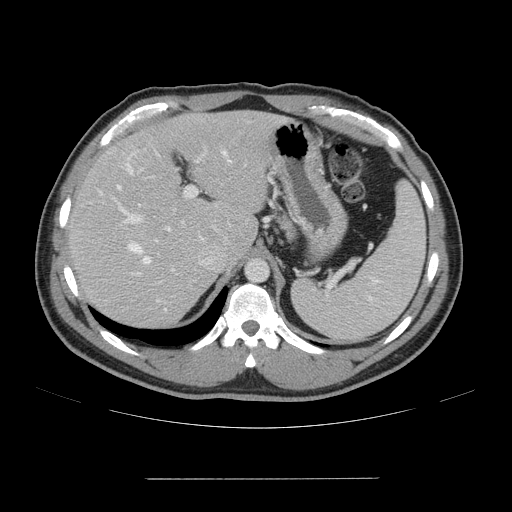 CT scan slice, Abdomen
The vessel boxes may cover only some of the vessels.
Hepatic vessel: box(127, 157, 130, 159); box(155, 240, 157, 241); box(128, 243, 141, 252); box(131, 153, 135, 156); box(114, 199, 140, 223); box(143, 257, 150, 263); box(98, 190, 102, 194); box(126, 162, 132, 173); box(222, 151, 226, 154); box(156, 299, 158, 301); box(134, 272, 140, 275); box(184, 186, 197, 197); box(213, 226, 215, 229); box(117, 186, 120, 188); box(172, 269, 173, 270).